Liver | CT scan slice

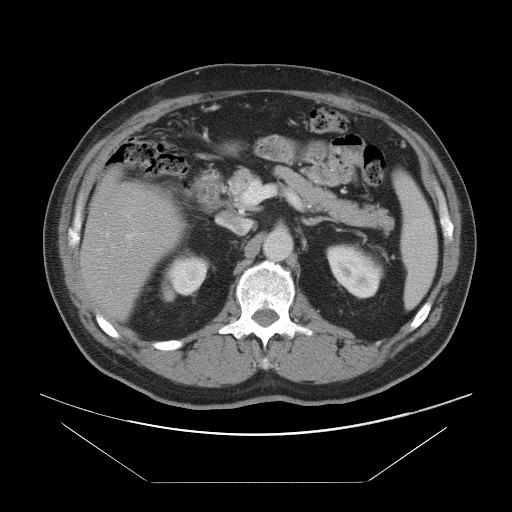
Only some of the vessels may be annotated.
<segmentation>
  <hepatic_vessel>x1=127, y1=234, x2=132, y2=237</hepatic_vessel>
</segmentation>